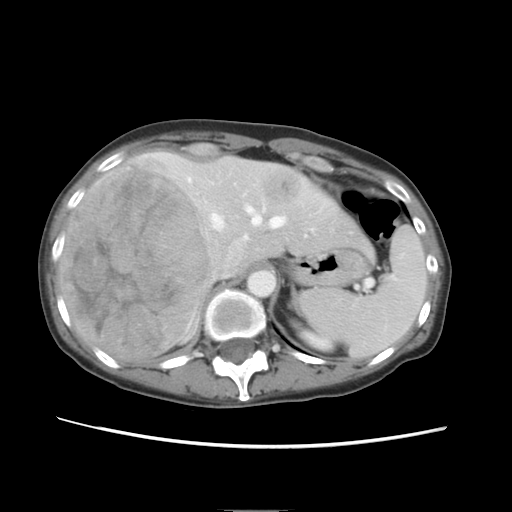 Abdomen. CT image. 512x512 px.

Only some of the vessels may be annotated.
<segmentation>
  <liver_tumor>60,162,215,358; 261,170,301,206</liver_tumor>
  <hepatic_vessel>188,177,190,180; 271,217,284,226; 212,213,222,228; 246,206,260,223</hepatic_vessel>
</segmentation>